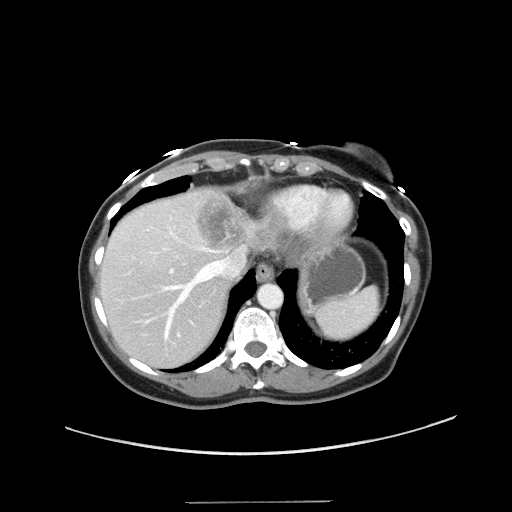 CT scan slice; 512x512

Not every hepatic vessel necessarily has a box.
liver_tumor:
  - 193:194:282:253
hepatic_vessel:
  - 178:334:179:335
  - 170:269:172:271
  - 164:248:245:340